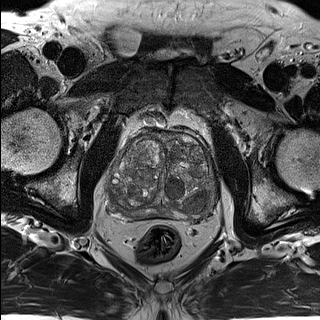
T2-weighted magnetic resonance.
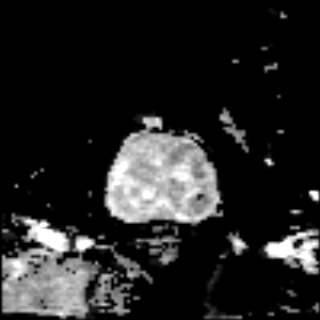
ADC MR.
Image size 320x320 | Pelvis
<segmentation>
  <prostate_transition_zone>[x1=108, y1=134, x2=215, y2=213]</prostate_transition_zone>
  <prostate_peripheral_zone>[x1=113, y1=199, x2=214, y2=218]</prostate_peripheral_zone>
</segmentation>